Image width 335 mm. CT slice. Image size 512x512.
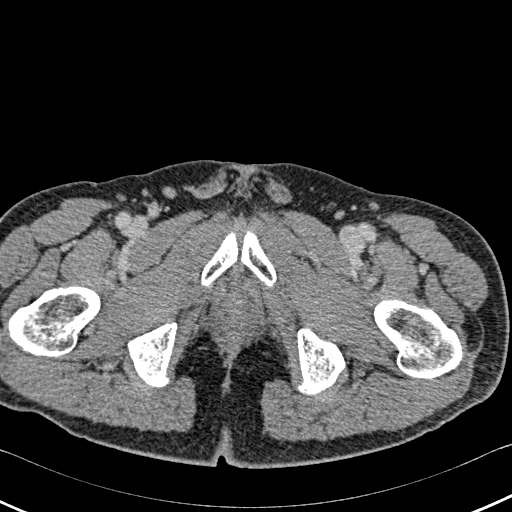
bone: bbox(0, 287, 99, 356); bbox(374, 300, 461, 377); bbox(201, 232, 276, 287); bbox(297, 328, 344, 394); bbox(128, 322, 176, 386)